Computed tomography. Slice index 110.
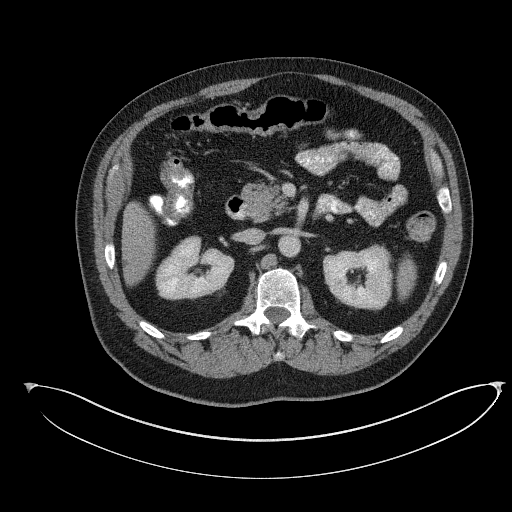

Segmented structures:
- pancreas: box=[243, 182, 288, 222]